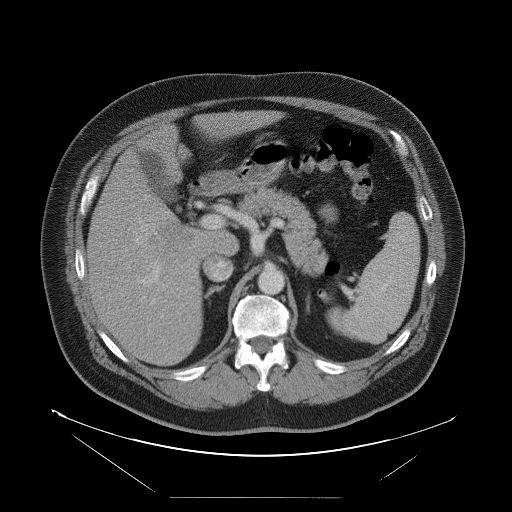

CT slice. 512x512 px. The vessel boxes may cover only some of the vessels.
Segmented structures:
* hepatic vessel: (162,284,165,286), (137,262,159,284), (141,296,145,300), (161,313,163,317), (136,238,140,243), (140,227,147,235)
* liver tumor: (152,224,189,250)